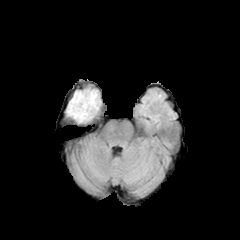
FLAIR MR.
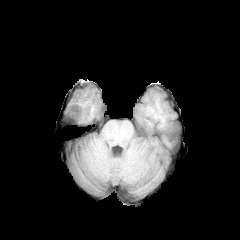
T1-weighted MRI.
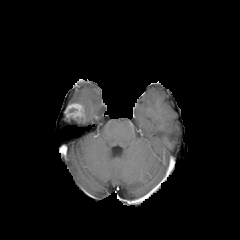
Post-contrast T1-weighted MR.
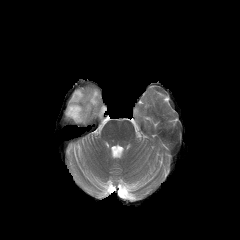
T2-weighted magnetic resonance.
240x240 px
<segmentation>
  <edema>[68, 89, 101, 122]</edema>
  <enhancing_tumor>[65, 103, 84, 122]</enhancing_tumor>
</segmentation>